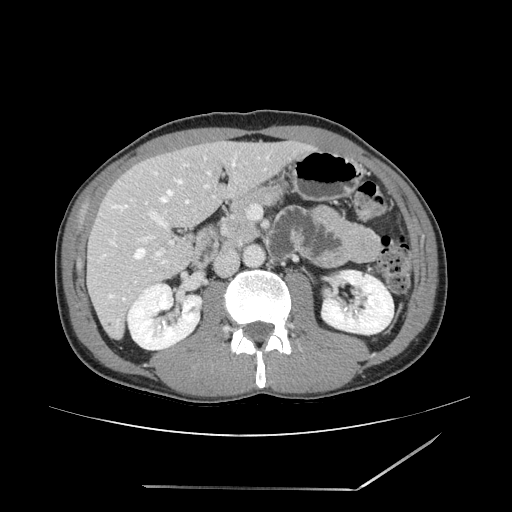
Image size 512x512, Computed tomography
The pancreas appears at region(226, 186, 282, 245).